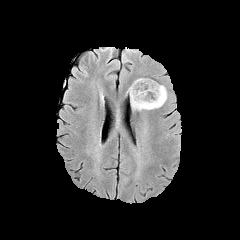
FLAIR magnetic resonance.
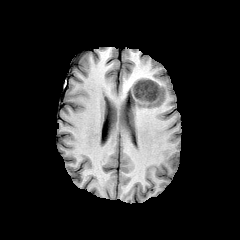
T1-weighted MR.
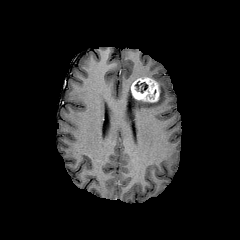
Post-contrast T1-weighted MR of the same slice.
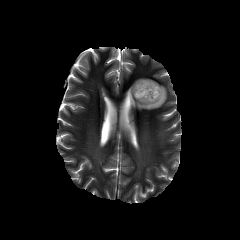
Same slice, T2-weighted MRI.
Head | Image size 240x240
The enhancing tumor is at region(131, 77, 158, 101). The edema lies within region(126, 85, 167, 110). The non-enhancing tumor core appears at region(134, 81, 148, 93).